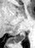 Magnetic resonance, 35x48

• posterior hippocampus: bbox=[9, 32, 25, 42]